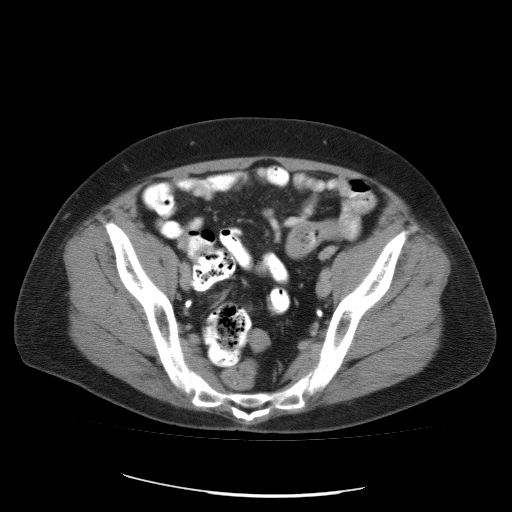

CT scan slice
Findings:
• colon tumor: (249,328,270,351)